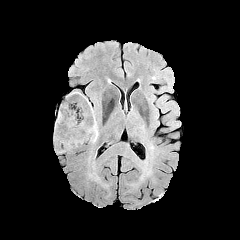
FLAIR MR.
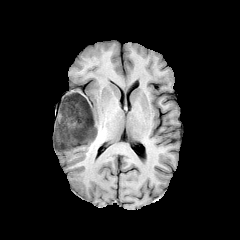
T1-weighted MR.
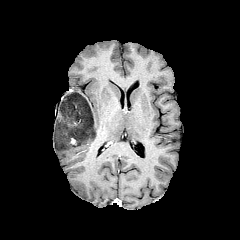
Same slice, post-contrast T1-weighted magnetic resonance.
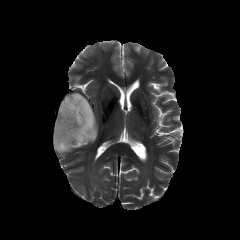
T2-weighted MR image.
Image size 240x240
<segmentation>
  <non-enhancing_tumor_core>bbox(55, 94, 96, 151)</non-enhancing_tumor_core>
  <edema>bbox(92, 108, 97, 136)</edema>
</segmentation>